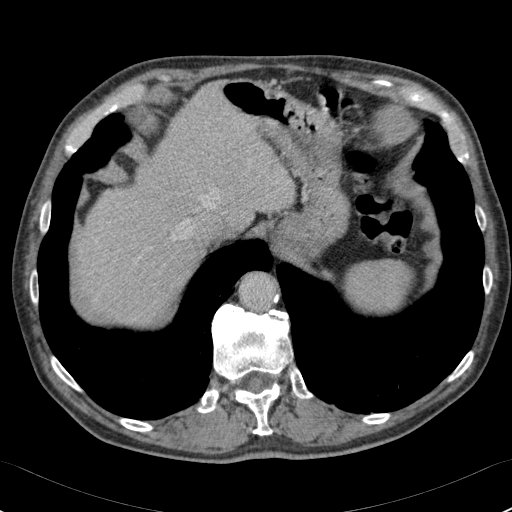 Computed tomography | 512x512 px

<segmentation>
  <liver>(77,85,294,321)</liver>
</segmentation>